FLAIR MRI.
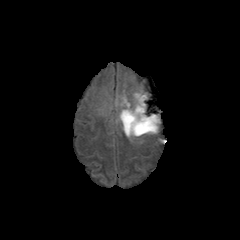
T1-weighted magnetic resonance.
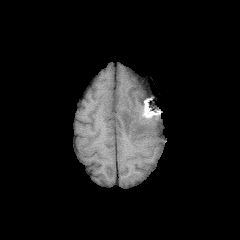
Post-contrast T1-weighted MR.
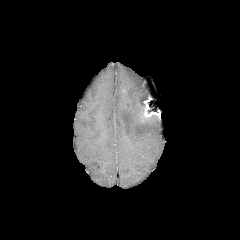
T2-weighted MRI.
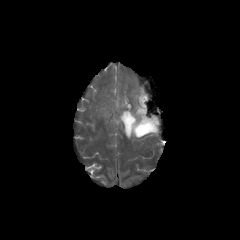
Head
The edema lies within l=116, t=88, r=159, b=140. 2 non-enhancing tumor core regions are bounded by l=124, t=116, r=133, b=126; l=134, t=110, r=158, b=133.